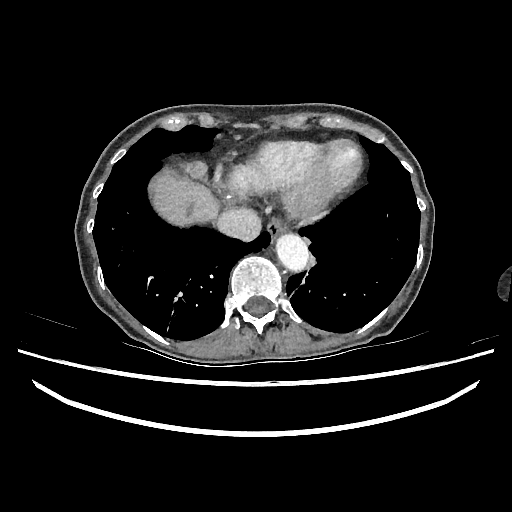

CT slice

The liver is located at [x1=151, y1=174, x2=219, y2=225].